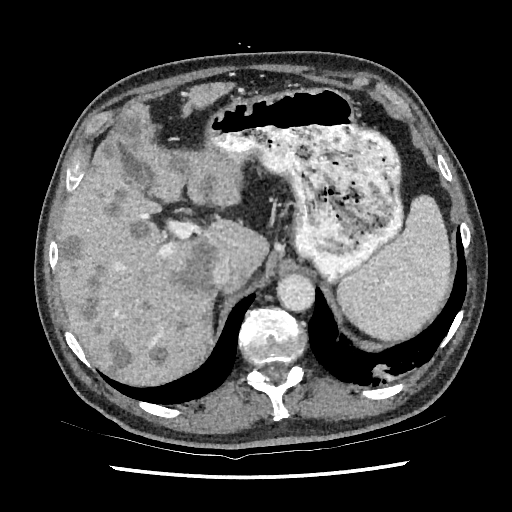 CT image; Abdomen
4 liver regions are bounded by 183 83 232 116, 58 144 268 385, 118 103 238 206, 109 128 124 140. 14 hepatic lesion regions appear at 110 337 132 373, 102 136 115 159, 83 264 107 319, 198 306 211 326, 197 173 219 196, 62 236 81 262, 169 155 191 174, 95 324 102 333, 105 191 127 219, 128 221 150 242, 115 113 141 144, 175 319 191 331, 171 240 217 294, 151 345 167 363.